Slice 61 of 155, Brain, 240x240
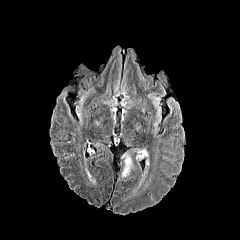
FLAIR MR image.
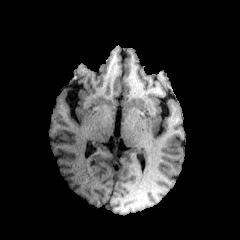
T1-weighted MRI.
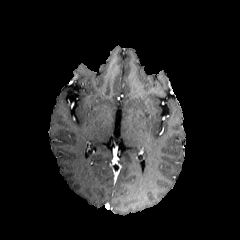
Post-contrast T1-weighted magnetic resonance.
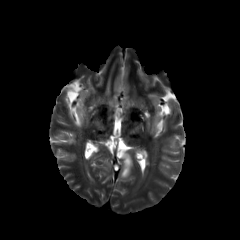
Same slice, T2-weighted magnetic resonance.
edema:
  - [x1=121, y1=156, x2=132, y2=177]
  - [x1=143, y1=149, x2=149, y2=166]